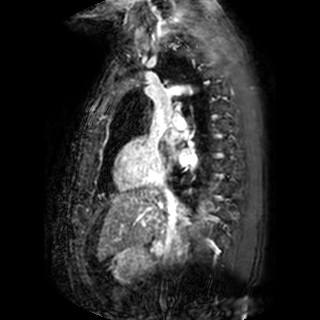
MRI, Cardiac

<segmentation>
  <left_atrium>[169,150,193,162], [164,129,176,142]</left_atrium>
</segmentation>